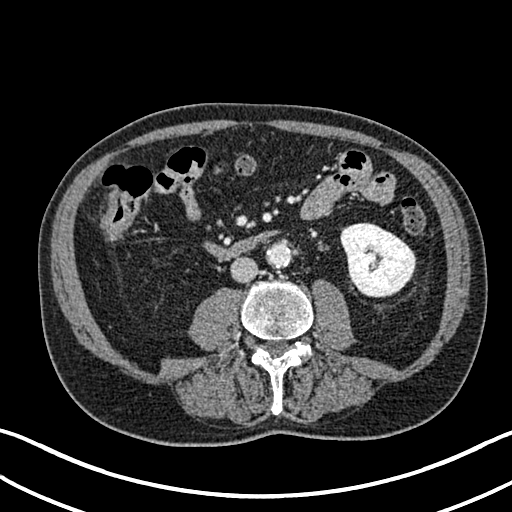

CT image, Abdomen
The kidney is bounded by [341, 223, 414, 296].